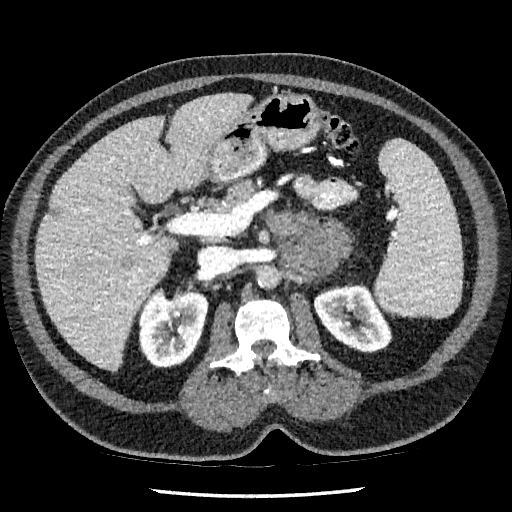
CT scan slice, Liver, Image size 512x512

The liver lesion lies within box=[123, 258, 133, 268]. The liver appears at box=[37, 94, 250, 369]. 2 kidney regions appear at box=[140, 292, 207, 366]; box=[314, 286, 390, 351].